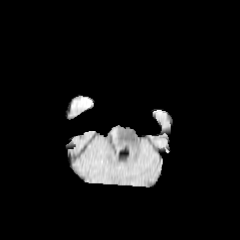
FLAIR MRI.
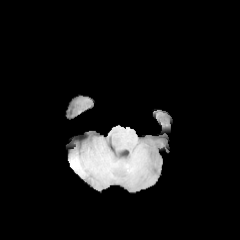
T1-weighted MR.
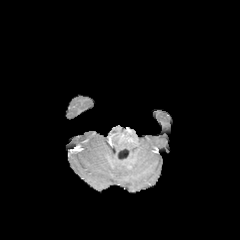
Post-contrast T1-weighted MR of the same slice.
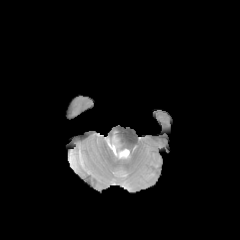
T2-weighted MR.
Image size 240x240. Head.
non-enhancing tumor core: [113, 137, 120, 147]